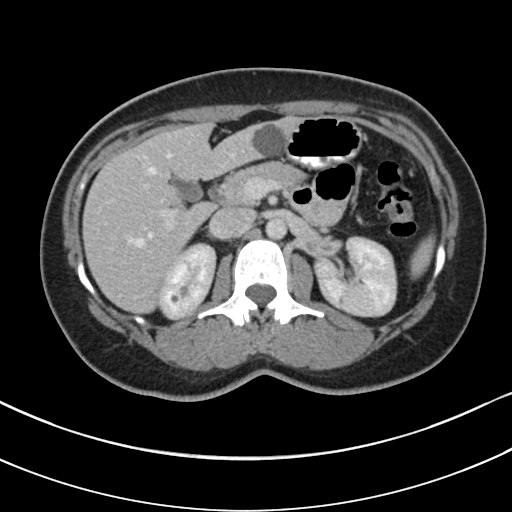
CT | 512x512 px

The pancreas is bounded by box(212, 161, 306, 206).